FLAIR magnetic resonance.
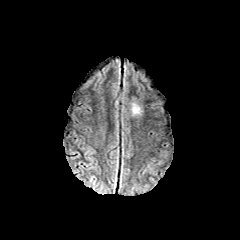
T1-weighted MR image.
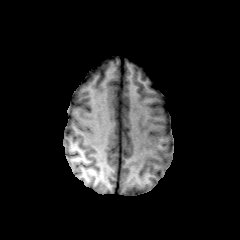
Post-contrast T1-weighted MR.
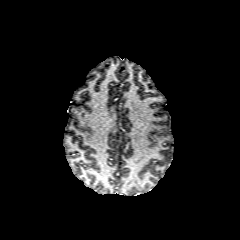
T2-weighted MR image.
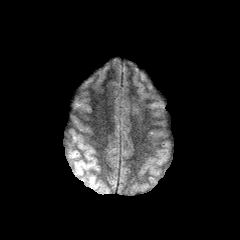
Segmented structures:
* edema: (132,104,139,113)